CT, Slice index 163
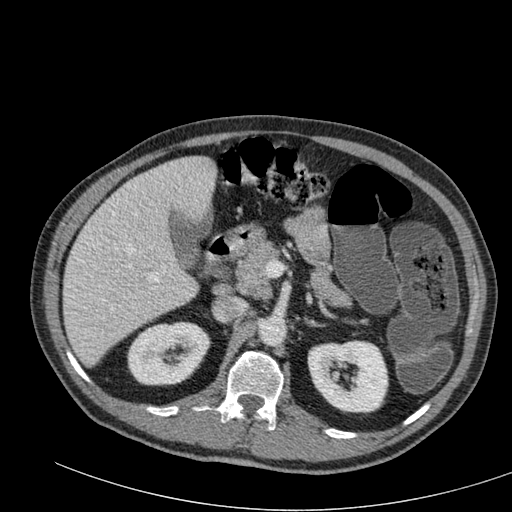 The liver is located at 63:157:216:365. 2 kidney regions are bounded by 308:341:387:411, 128:323:208:384.